CT image | Slice 570/654 | 512x512 px 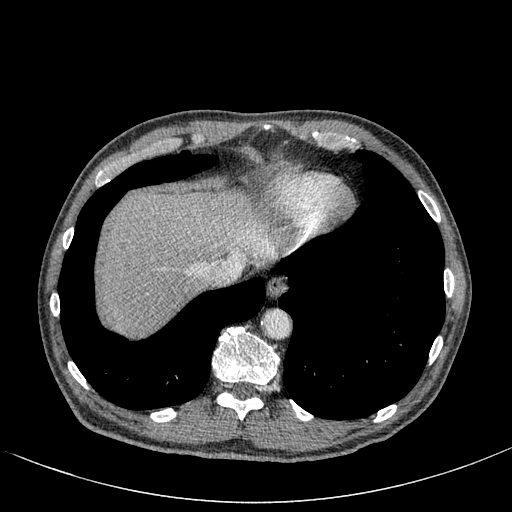 <segmentation>
  <liver>l=98, t=192, r=274, b=335</liver>
  <liver_lesion>l=107, t=314, r=116, b=328</liver_lesion>
</segmentation>